Abdomen; Computed tomography
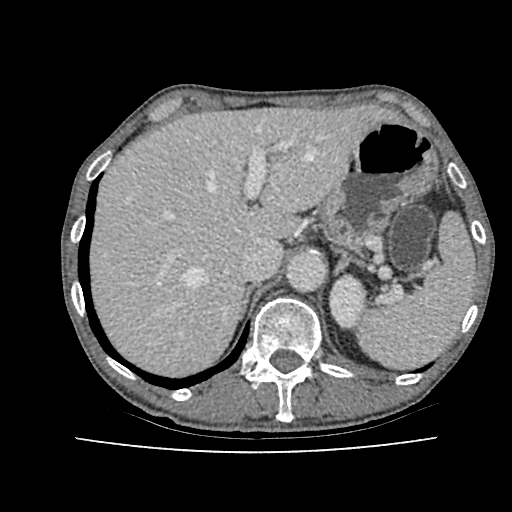
<segmentation>
  <kidney>(330, 278, 363, 326)</kidney>
  <liver>(90, 106, 388, 376)</liver>
</segmentation>